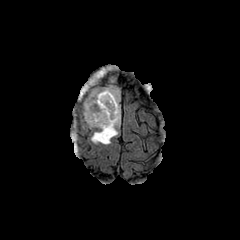
FLAIR MRI.
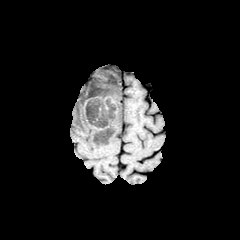
T1-weighted magnetic resonance.
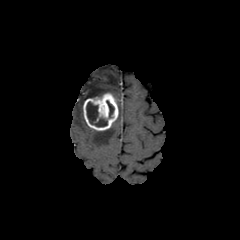
Post-contrast T1-weighted MR image of the same slice.
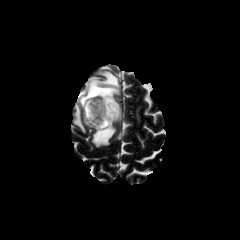
T2-weighted magnetic resonance.
240x240 px
Edema: bounding box 74,109,85,131; 91,101,120,146; 79,68,119,109.
Enhancing tumor: bounding box 83,92,118,130.
Non-enhancing tumor core: bounding box 106,101,113,117; 86,102,107,126.